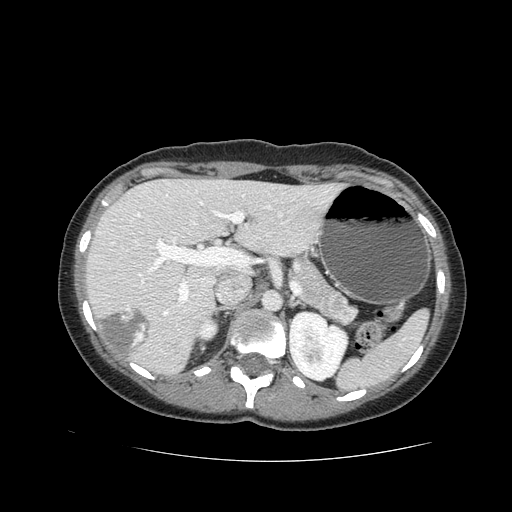 Abdomen, CT scan slice
pancreas: box(295, 260, 336, 317) | pancreatic tumor: box(327, 291, 358, 325)